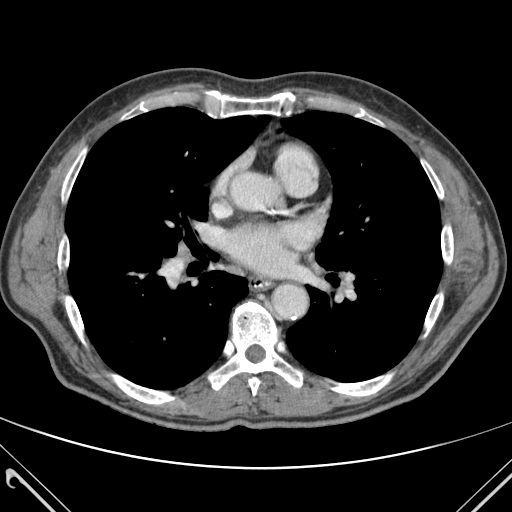
CT scan slice. 512x512. Chest.
{"bone": ["[121,102,154,118]", "[328,103,382,123]", "[113,375,174,403]", "[209,302,302,395]", "[441,226,453,263]", "[65,296,84,342]", "[62,149,85,200]", "[421,161,443,198]", "[425,293,443,335]", "[58,234,68,275]", "[332,375,391,395]", "[201,91,300,116]"], "lung": ["[65,107,269,389]", "[280,111,442,382]"]}